CT image | Abdomen 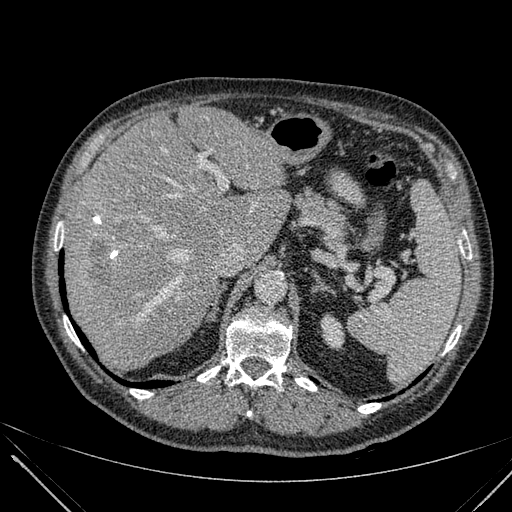

2 liver lesion regions appear at box=[116, 222, 128, 234]; box=[91, 242, 109, 289]. The liver lies within box=[65, 108, 289, 370]. The kidney appears at box=[322, 317, 342, 346].